Computed tomography | Abdomen | Slice index 23

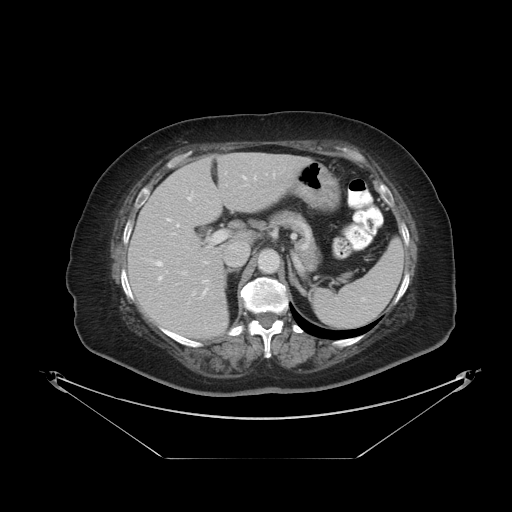

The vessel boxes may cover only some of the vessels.
<segmentation>
  <hepatic_vessel>x1=273 y1=173 x2=274 y2=174, x1=177 y1=223 x2=178 y2=225, x1=150 y1=260 x2=162 y2=266, x1=203 y1=280 x2=207 y2=281, x1=230 y1=242 x2=248 y2=255, x1=191 y1=291 x2=195 y2=296, x1=242 y1=175 x2=245 y2=178, x1=188 y1=194 x2=192 y2=199, x1=183 y1=271 x2=186 y2=274, x1=204 y1=261 x2=206 y2=262, x1=203 y1=288 x2=206 y2=294, x1=208 y1=231 x2=227 y2=247, x1=167 y1=218 x2=170 y2=220, x1=157 y1=275 x2=162 y2=281</hepatic_vessel>
</segmentation>